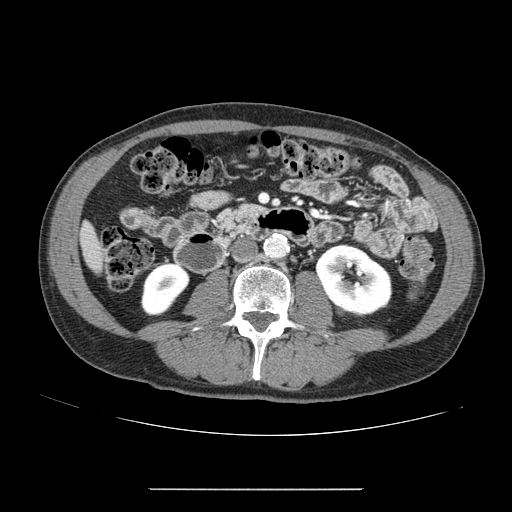

CT scan slice; Abdomen; Image size 512x512

* pancreas: {"x1": 215, "y1": 205, "x2": 262, "y2": 242}